Head
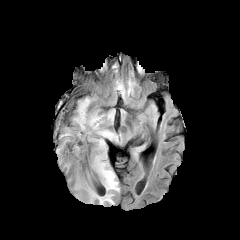
FLAIR magnetic resonance.
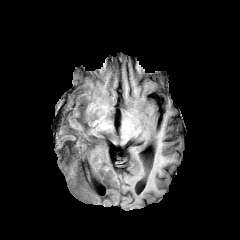
Same slice, T1-weighted MRI.
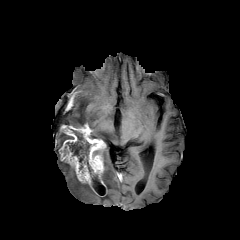
Post-contrast T1-weighted MR image.
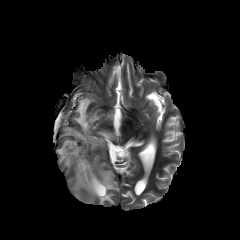
T2-weighted MR.
<segmentation>
  <non-enhancing_tumor_core><box>63,128,105,178</box></non-enhancing_tumor_core>
  <edema><box>72,97,121,143</box>, <box>74,150,119,204</box>, <box>60,130,67,147</box></edema>
  <enhancing_tumor><box>72,123,105,151</box>, <box>89,154,103,176</box>, <box>76,162,90,184</box>, <box>59,126,75,159</box></enhancing_tumor>
</segmentation>